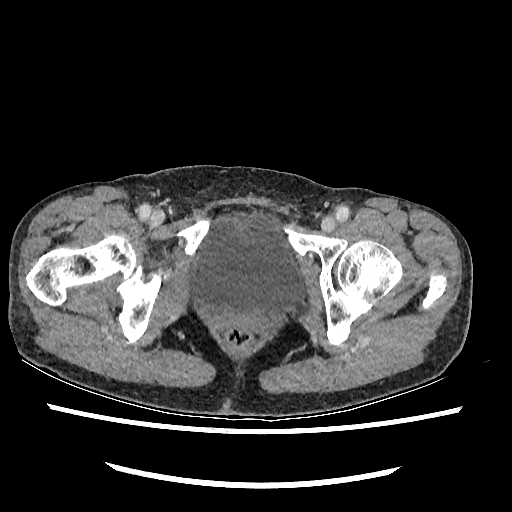

Computed tomography. Lower abdomen.
Urinary bladder = region(184, 209, 308, 328).